512x512; CT image; Abdomen; Slice 18 of 43
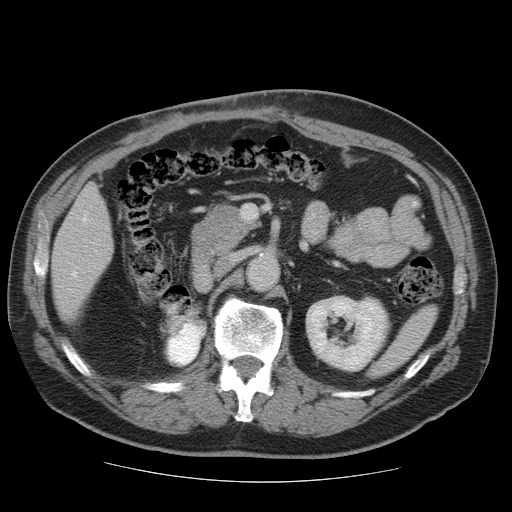 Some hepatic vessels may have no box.
{
  "hepatic_vessel": [
    "region(93, 239, 95, 243)",
    "region(72, 267, 76, 276)",
    "region(82, 217, 86, 225)"
  ]
}